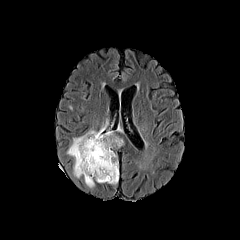
FLAIR magnetic resonance.
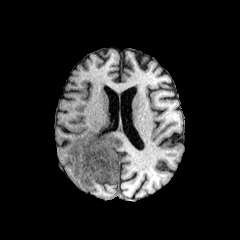
T1-weighted magnetic resonance of the same slice.
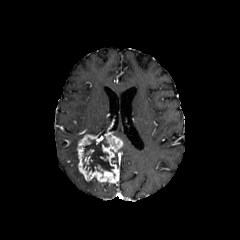
Post-contrast T1-weighted MR image.
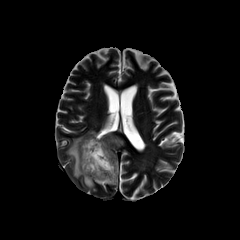
T2-weighted MR.
Brain
2 edema regions are bounded by [85, 179, 94, 188], [67, 137, 82, 177]. The enhancing tumor is at [77, 131, 123, 185]. The non-enhancing tumor core is bounded by [84, 136, 114, 172].